FLAIR MR.
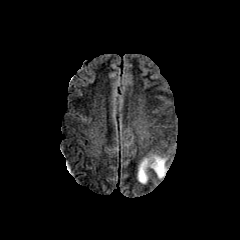
T1-weighted MR.
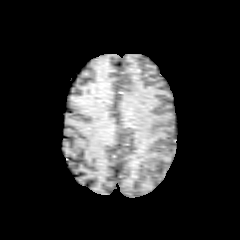
Post-contrast T1-weighted MR image.
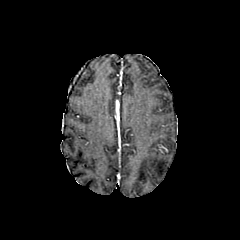
T2-weighted MRI.
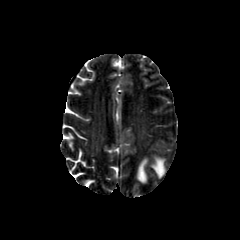
Head, 240x240
Edema — <box>137,155,165,183</box>.